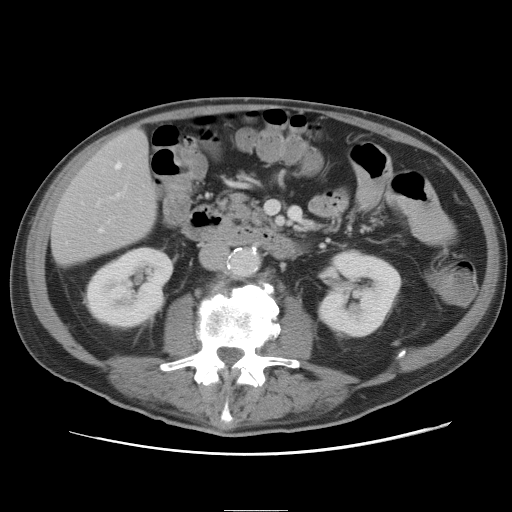 Abdomen, CT

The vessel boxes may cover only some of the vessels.
Segmented structures:
* hepatic vessel: x1=98, y1=202, x2=99, y2=204; x1=100, y1=229, x2=102, y2=232; x1=116, y1=163, x2=121, y2=168; x1=134, y1=130, x2=136, y2=131; x1=117, y1=193, x2=122, y2=197